FLAIR MR.
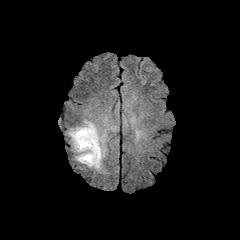
T1-weighted MR image.
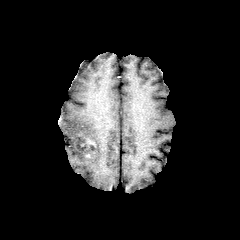
Post-contrast T1-weighted MRI.
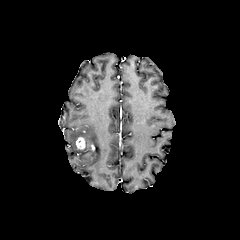
T2-weighted MR image.
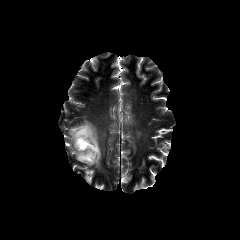
Brain | 240x240 px
<segmentation>
  <enhancing_tumor>[76, 137, 85, 149]</enhancing_tumor>
  <non-enhancing_tumor_core>[76, 140, 96, 155]</non-enhancing_tumor_core>
  <edema>[108, 120, 117, 131], [68, 118, 105, 171]</edema>
</segmentation>